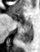
Image size 40x52 | MR
Posterior hippocampus: box(19, 22, 32, 43).
Anterior hippocampus: box(25, 20, 30, 21).